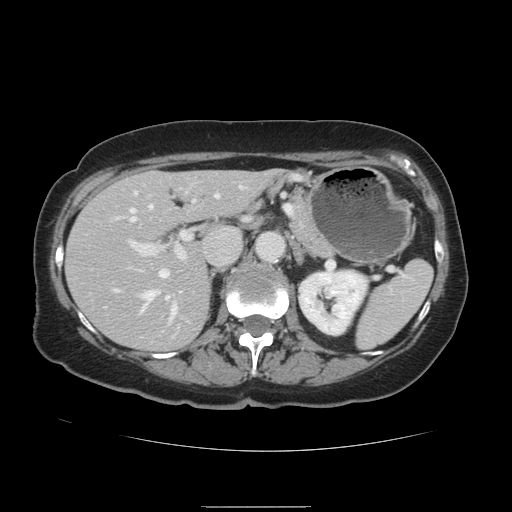
CT scan slice
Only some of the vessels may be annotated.
Segmented structures:
• hepatic vessel: l=148, t=205, r=151, b=208; l=171, t=306, r=176, b=315; l=165, t=296, r=168, b=300; l=134, t=191, r=135, b=194; l=176, t=251, r=185, b=258; l=139, t=291, r=158, b=314; l=128, t=208, r=134, b=221; l=214, t=194, r=217, b=197; l=110, t=218, r=115, b=219; l=193, t=200, r=195, b=201; l=114, t=289, r=118, b=292; l=158, t=269, r=168, b=277; l=239, t=185, r=245, b=188; l=128, t=240, r=163, b=254